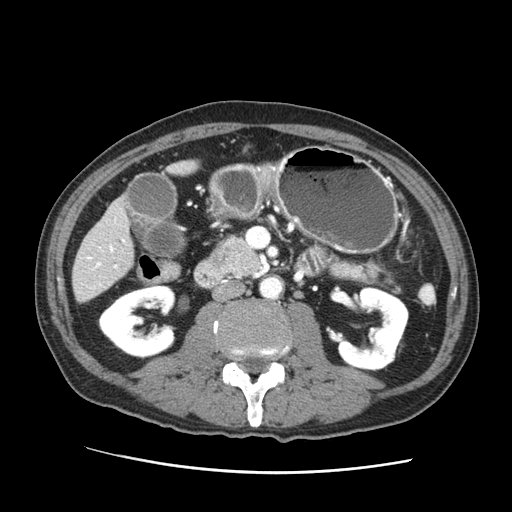

512x512 px; CT image

{"pancreatic_tumor": ["box=[212, 250, 224, 263]"], "pancreas": ["box=[319, 249, 383, 283]", "box=[215, 235, 260, 276]"]}